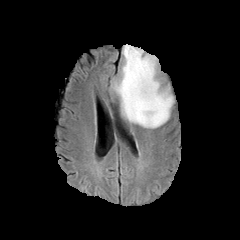
FLAIR MR image.
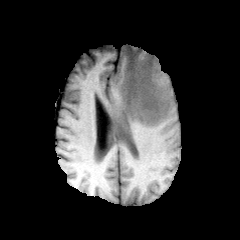
T1-weighted MR image.
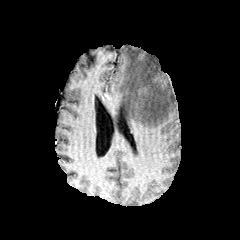
Post-contrast T1-weighted MR.
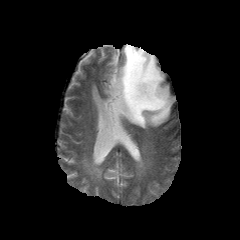
T2-weighted MR image.
240x240 px | Brain
Edema — box=[110, 44, 174, 128].